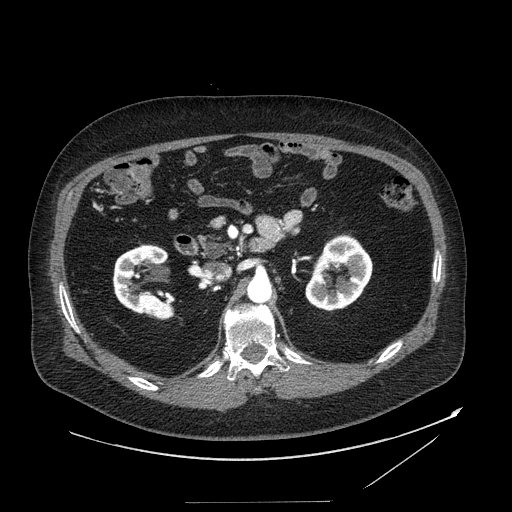
CT slice.
The pancreas is located at (202, 232, 227, 260). The pancreatic tumor is bounded by (207, 243, 224, 257).